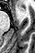 Magnetic resonance. Medial temporal lobe.

The anterior hippocampus appears at 19,8,23,11.